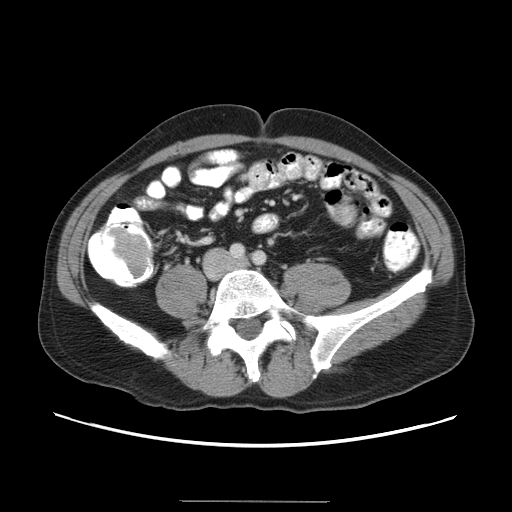 CT scan slice

Colon tumor at [x1=107, y1=226, x2=147, y2=277].